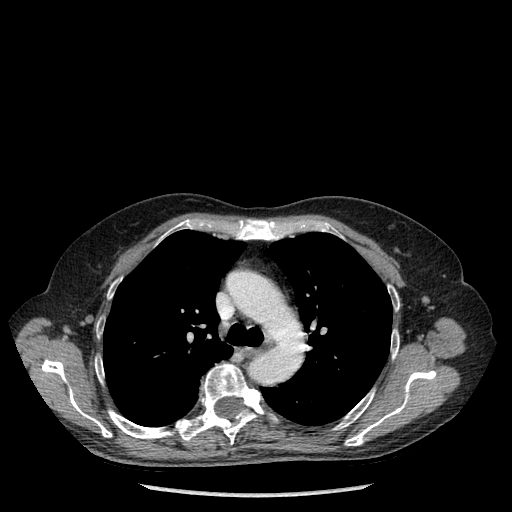

Computed tomography

Lung: bounding box l=262, t=232, r=392, b=425; l=103, t=230, r=263, b=426.
Bone: bounding box l=234, t=219, r=281, b=240; l=95, t=357, r=104, b=383; l=333, t=389, r=374, b=429; l=391, t=329, r=399, b=359; l=41, t=359, r=111, b=437; l=96, t=319, r=103, b=337; l=321, t=223, r=342, b=237; l=107, t=282, r=114, b=298; l=108, t=364, r=276, b=444; l=157, t=219, r=195, b=243; l=345, t=370, r=436, b=445; l=388, t=284, r=399, b=310.